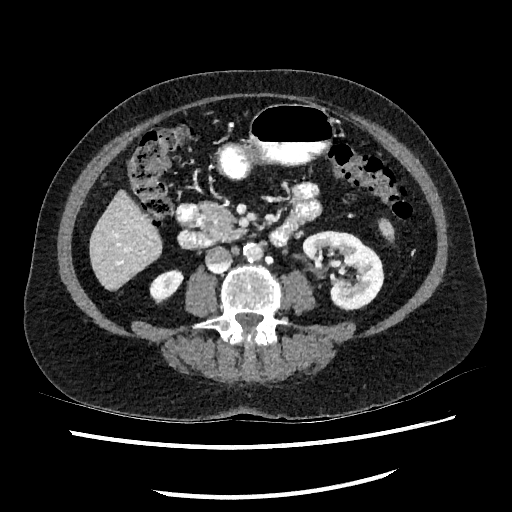

CT image | 512x512 px
kidney:
  - (303,232,382,308)
  - (151,271,182,298)
liver:
  - (91,191,160,289)